FLAIR MRI.
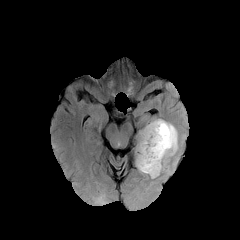
T1-weighted MR.
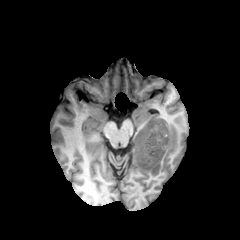
Post-contrast T1-weighted MRI.
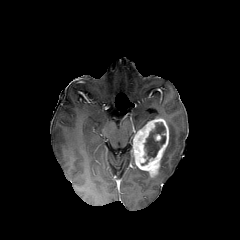
T2-weighted MR.
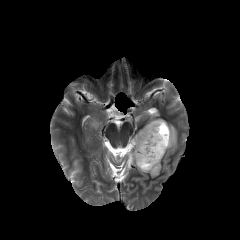
Edema: 157, 121, 178, 176.
Non-enhancing tumor core: 144, 122, 166, 159.
Enhancing tumor: 133, 118, 168, 178.